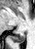
Magnetic resonance, Medial temporal lobe, Image size 35x49

Posterior hippocampus — left=10, top=33, right=25, bottom=43.